Computed tomography, Abdomen, Field of view 393x393 mm, Slice index 77 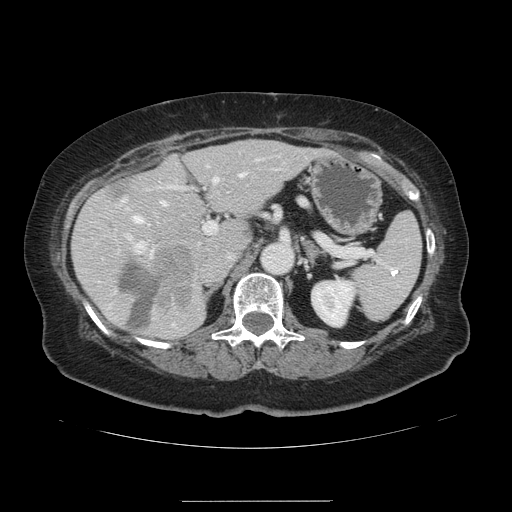 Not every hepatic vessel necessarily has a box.
<segmentation>
  <liver_tumor>box=[104, 181, 133, 202]; box=[120, 245, 194, 331]</liver_tumor>
  <hepatic_vessel>box=[161, 200, 165, 204]; box=[162, 184, 184, 187]; box=[147, 223, 148, 224]; box=[134, 216, 142, 222]; box=[126, 235, 131, 239]; box=[239, 172, 245, 176]; box=[212, 177, 217, 182]; box=[228, 255, 233, 257]; box=[202, 187, 204, 188]; box=[134, 242, 144, 252]; box=[149, 249, 152, 255]; box=[274, 169, 277, 169]; box=[255, 157, 264, 159]; box=[202, 220, 216, 233]</hepatic_vessel>
</segmentation>